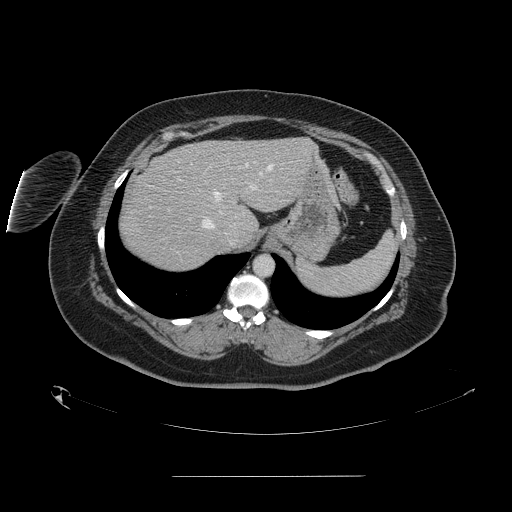

CT scan slice. Annotated regions:
• spleen: <box>296,230,397,298</box>